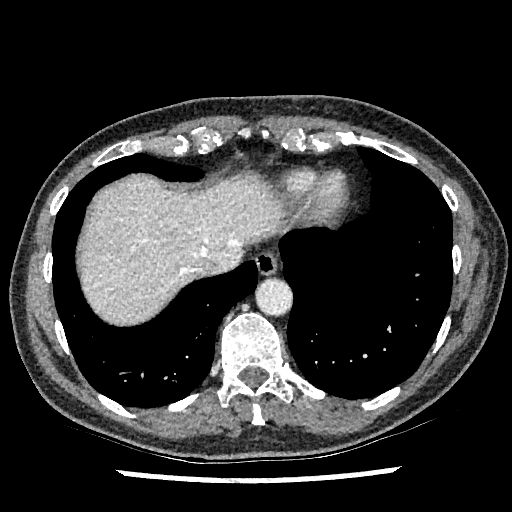

CT slice. Image size 512x512.
The liver is located at bbox=[77, 171, 286, 326].